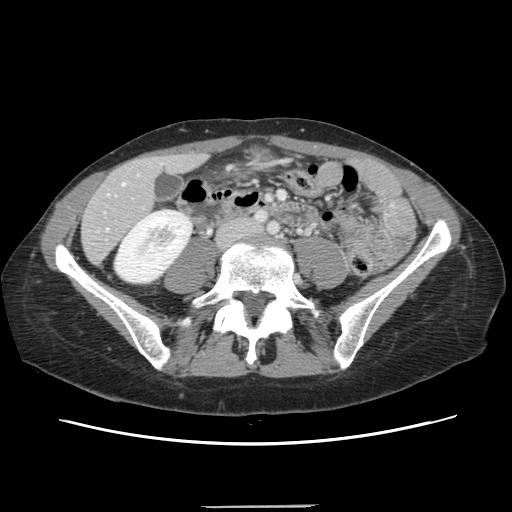 CT; Abdomen

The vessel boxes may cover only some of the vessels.
Hepatic vessel: bounding box left=106, top=228, right=107, bottom=230; left=122, top=183, right=124, bottom=185; left=107, top=194, right=109, bottom=195.